Head | Slice 56/155
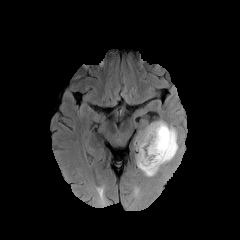
FLAIR magnetic resonance.
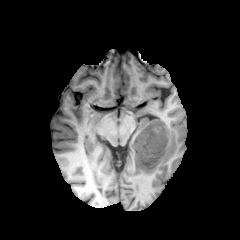
T1-weighted magnetic resonance of the same slice.
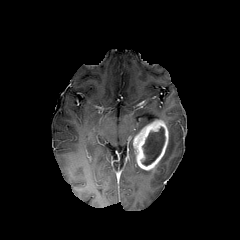
Post-contrast T1-weighted MR.
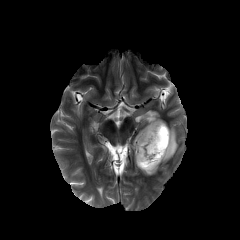
T2-weighted magnetic resonance.
Findings:
* enhancing tumor: x1=132, y1=120, x2=169, y2=169
* edema: x1=135, y1=121, x2=178, y2=176
* non-enhancing tumor core: x1=142, y1=127, x2=165, y2=165